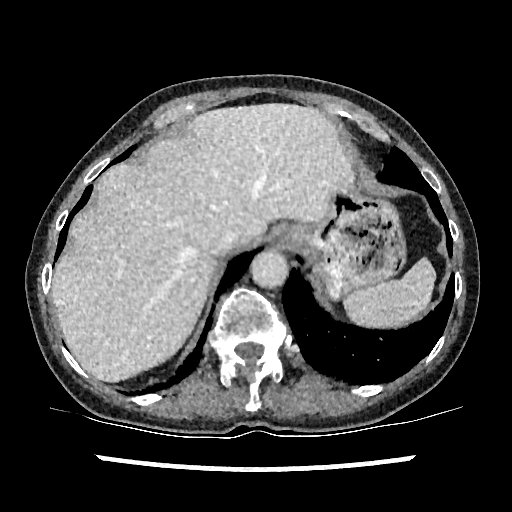

CT scan slice
Segmented structures:
- liver: bbox=[53, 105, 351, 380]